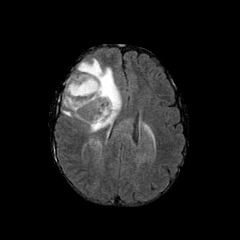
FLAIR MRI.
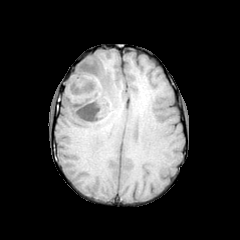
T1-weighted MR.
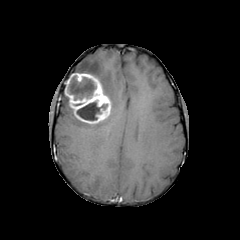
Post-contrast T1-weighted magnetic resonance.
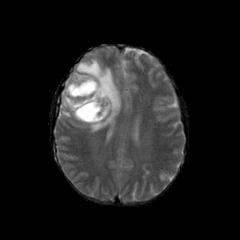
T2-weighted magnetic resonance.
Brain.
The enhancing tumor lies within 64 73 110 123. 2 edema regions appear at 62 95 74 117, 77 58 121 132. 2 non-enhancing tumor core regions are located at 69 76 96 99, 76 101 107 120.